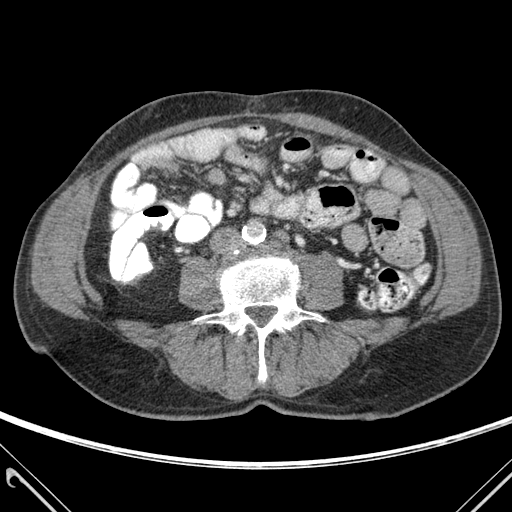
CT

The bone is bounded by (left=196, top=257, right=324, bottom=381).